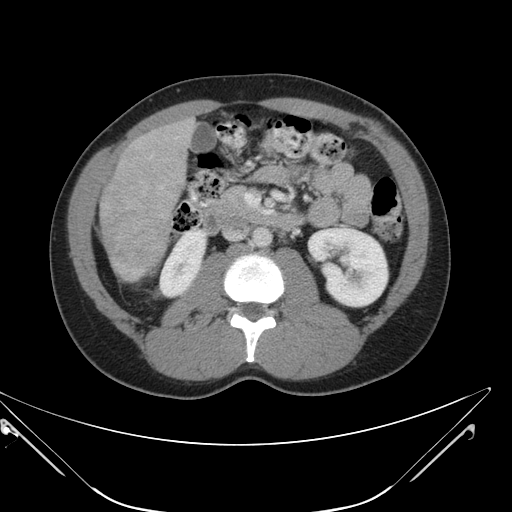 CT image. Abdomen. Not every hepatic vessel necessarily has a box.
{"hepatic_vessel": ["bbox(160, 187, 162, 188)"], "liver_tumor": ["bbox(103, 211, 170, 268)"]}